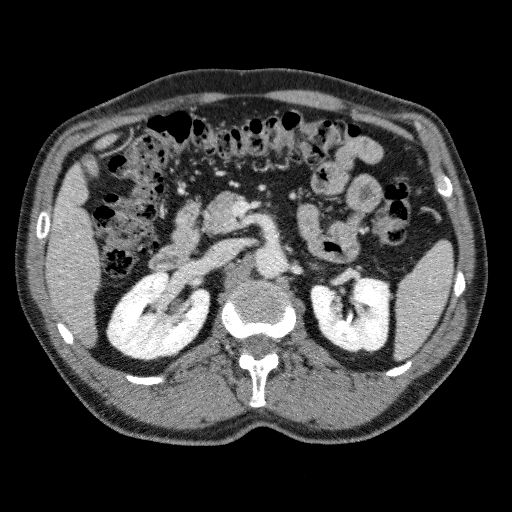

Image size 512x512 | CT slice
<segmentation>
  <liver>(left=45, top=163, right=100, bottom=347), (left=95, top=134, right=117, bottom=149)</liver>
  <kidney>(left=107, top=272, right=208, bottom=358), (left=311, top=279, right=388, bottom=349)</kidney>
</segmentation>